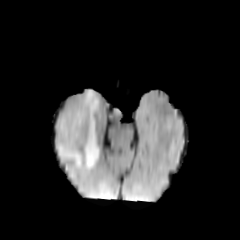
FLAIR MRI.
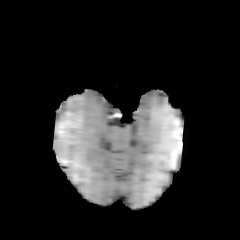
Same slice, T1-weighted MR.
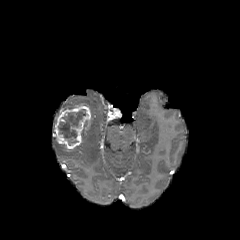
Post-contrast T1-weighted magnetic resonance.
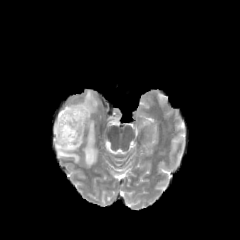
T2-weighted MRI of the same slice.
Brain, 240x240 px
Non-enhancing tumor core at <box>58,109,86,143</box>.
Enhancing tumor at <box>54,103,91,150</box>.
Edema at <box>55,90,98,168</box>.